512x512 | Abdomen | Slice index 378 | Computed tomography
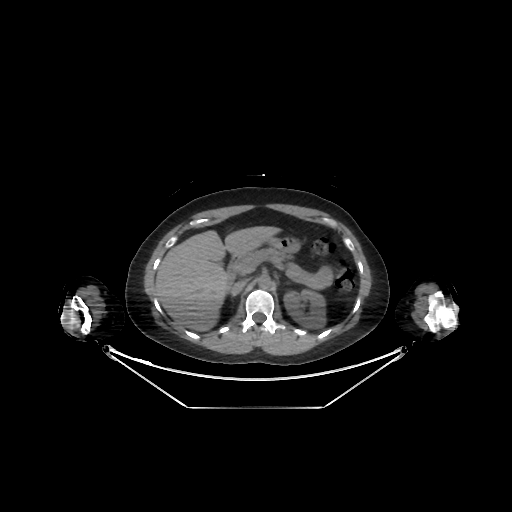

{
  "liver": [
    "(154,226,279,338)"
  ],
  "kidney": [
    "(283,287,326,329)"
  ]
}